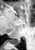

MR image | Image size 35x50 | Medial temporal lobe
Posterior hippocampus at bbox(8, 39, 20, 44).